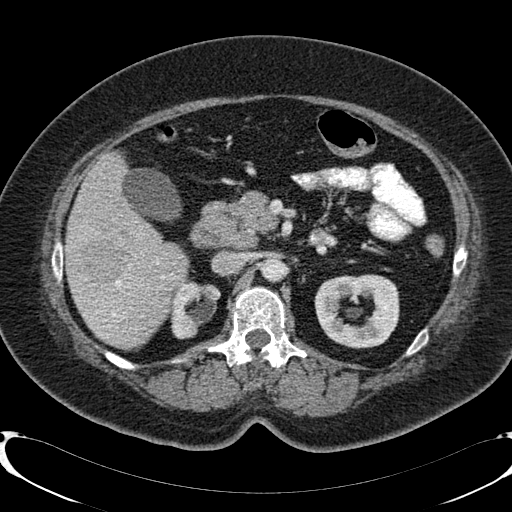

CT scan slice, Liver

The hepatic lesion is located at 82, 241, 127, 280. The liver appears at 67, 153, 187, 347. 2 kidney regions appear at 171, 281, 219, 338; 315, 275, 398, 347.